CT scan slice

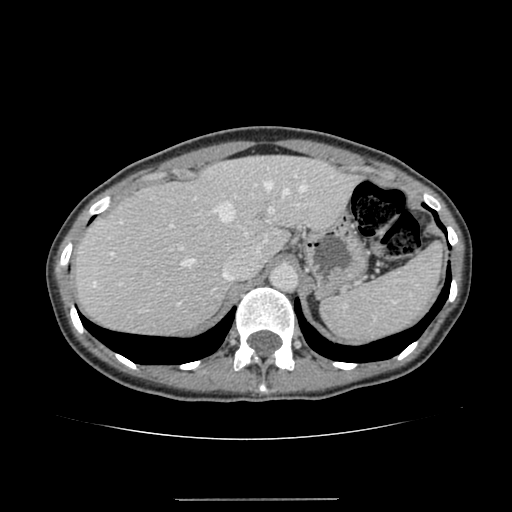
{"liver": ["[x1=75, y1=156, x2=361, y2=335]"]}